CT slice.

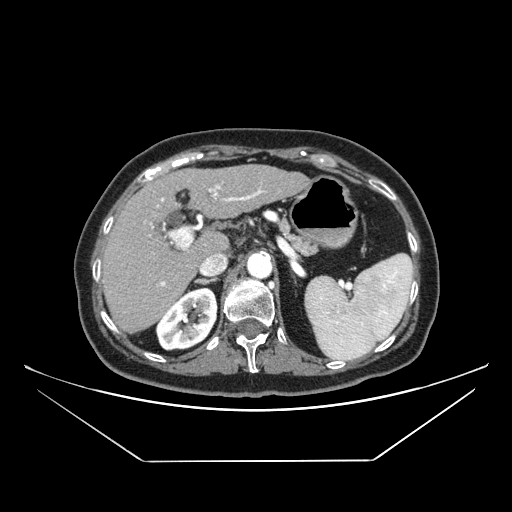

Pancreas = rect(275, 216, 317, 256).